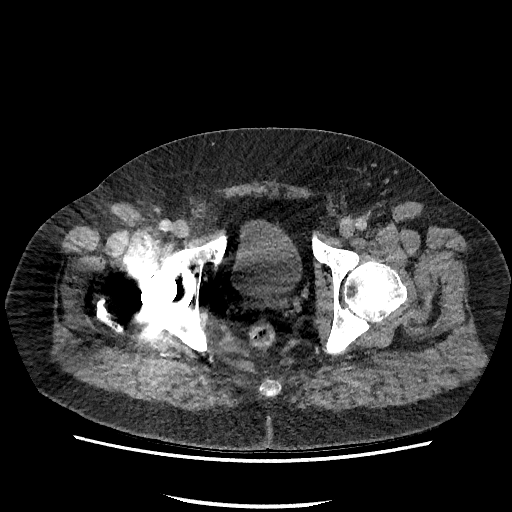 CT image | Lower abdomen

<segmentation>
  <urinary_bladder>(233,219,301,300)</urinary_bladder>
</segmentation>